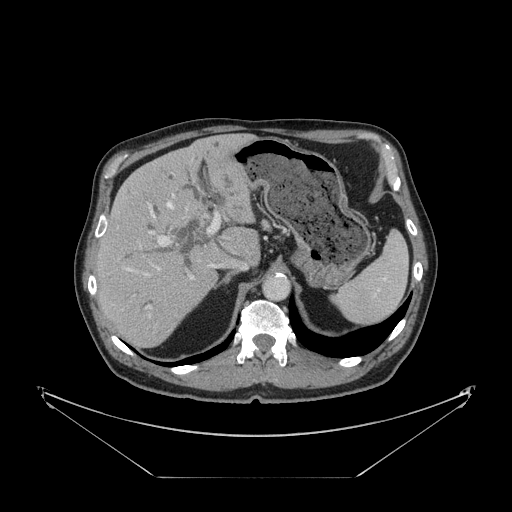
Computed tomography | Abdomen | Image size 512x512
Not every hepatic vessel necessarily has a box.
hepatic_vessel:
  - x1=172 y1=194 x2=173 y2=196
  - x1=126 y1=268 x2=133 y2=270
  - x1=150 y1=210 x2=153 y2=217
  - x1=157 y1=236 x2=170 y2=246
  - x1=207 y1=214 x2=219 y2=233
  - x1=190 y1=276 x2=192 y2=278
  - x1=166 y1=202 x2=172 y2=207
  - x1=211 y1=265 x2=220 y2=266
  - x1=156 y1=267 x2=159 y2=269
  - x1=142 y1=272 x2=146 y2=275
  - x1=150 y1=231 x2=153 y2=233
  - x1=145 y1=305 x2=150 y2=308